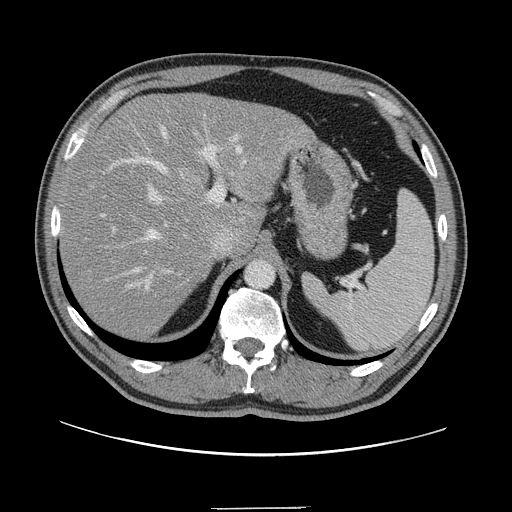
CT | Abdomen | Image size 512x512

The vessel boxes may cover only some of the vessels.
The principal 15 hepatic vessel regions (of 17) appear at l=242, t=159, r=246, b=164; l=127, t=273, r=153, b=291; l=207, t=181, r=224, b=202; l=195, t=131, r=196, b=134; l=164, t=270, r=169, b=272; l=233, t=135, r=238, b=140; l=111, t=156, r=166, b=172; l=200, t=146, r=218, b=167; l=236, t=147, r=241, b=152; l=181, t=174, r=182, b=176; l=126, t=268, r=139, b=273; l=142, t=230, r=159, b=239; l=162, t=128, r=166, b=137; l=149, t=188, r=161, b=204; l=229, t=173, r=233, b=175. The liver tumor appears at l=233, t=168, r=272, b=199.